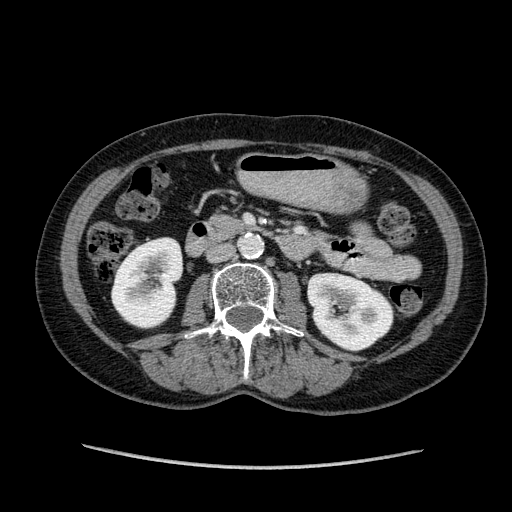 Abdomen | CT scan slice

* kidney: 112:238:181:326, 308:273:391:349